36x55 px | Slice index 20 | Medial temporal lobe | MRI
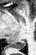

Segmented structures:
* posterior hippocampus: (x1=12, y1=40, x2=25, y2=48)